Head
FLAIR magnetic resonance.
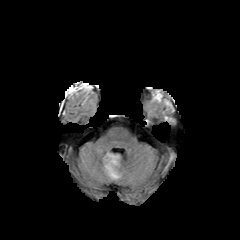
T1-weighted magnetic resonance.
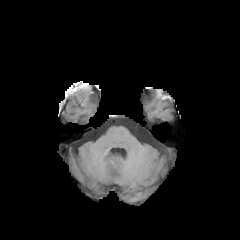
Post-contrast T1-weighted MRI.
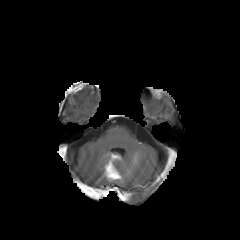
T2-weighted MRI.
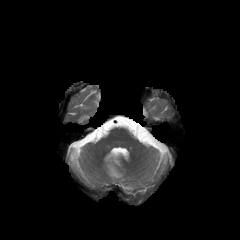
• edema: bbox(112, 155, 119, 173)
• non-enhancing tumor core: bbox(106, 164, 120, 178)
• enhancing tumor: bbox(106, 155, 113, 170)